FLAIR magnetic resonance.
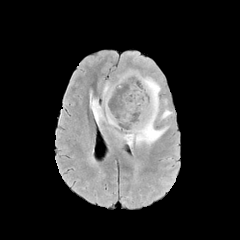
T1-weighted MR.
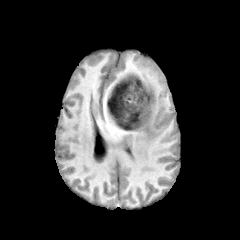
Post-contrast T1-weighted MR.
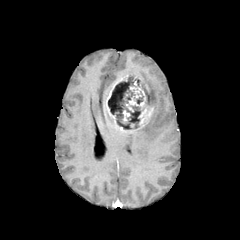
T2-weighted MR.
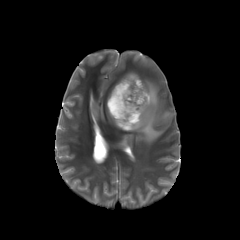
Brain
non-enhancing_tumor_core:
  - <box>107,76,151,129</box>
enhancing_tumor:
  - <box>105,76,127,125</box>
  - <box>139,108,151,124</box>
edema:
  - <box>90,93,104,127</box>
  - <box>160,109,172,119</box>
  - <box>122,73,167,147</box>
  - <box>106,111,115,125</box>